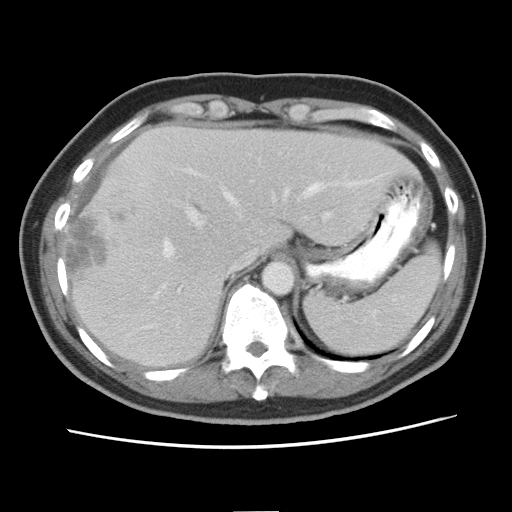
CT, Abdomen

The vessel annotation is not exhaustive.
hepatic vessel: x1=283, y1=190, x2=288, y2=199; x1=177, y1=289, x2=179, y2=291; x1=272, y1=196, x2=274, y2=199; x1=322, y1=213, x2=330, y2=220; x1=186, y1=208, x2=202, y2=226; x1=223, y1=192, x2=237, y2=205; x1=335, y1=183, x2=336, y2=185; x1=163, y1=240, x2=173, y2=257; x1=183, y1=168, x2=201, y2=176; x1=162, y1=284, x2=165, y2=288; x1=141, y1=326, x2=155, y2=329; x1=303, y1=183, x2=322, y2=196; x1=343, y1=175, x2=382, y2=187; x1=153, y1=292, x2=158, y2=299 | liver tumor: x1=67, y1=204, x2=139, y2=284